Abdomen; 512x512 px; Slice 389 of 826; Computed tomography
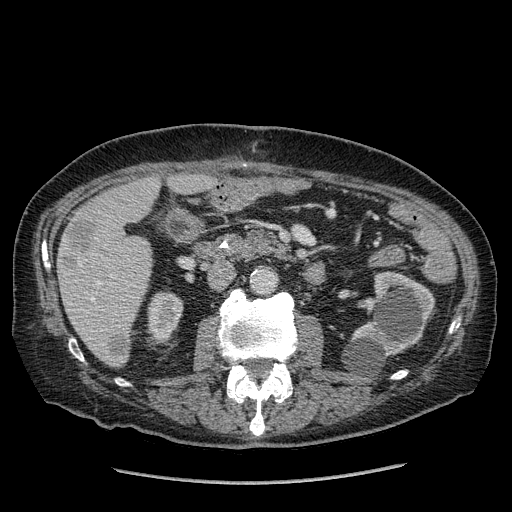 kidney:
  - 352,271,434,355
  - 149,294,182,340
hepatic_lesion:
  - 64,256,76,263
  - 108,335,127,355
  - 67,220,93,251
liver:
  - 58,177,159,367
  - 169,174,216,194